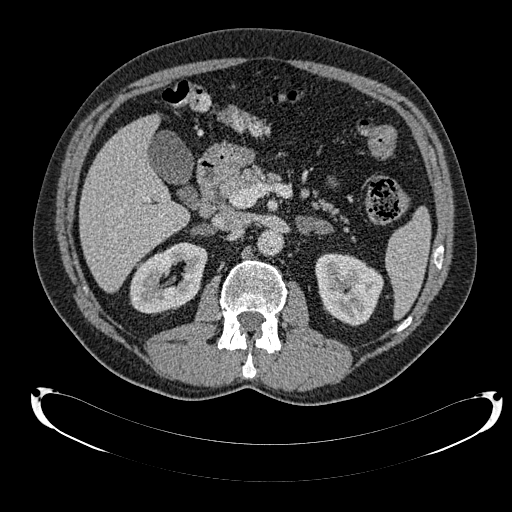

CT image. 512x512 px. The liver is located at (79,117,189,292). 2 kidney regions appear at (130,243,206,312), (315,254,383,324).